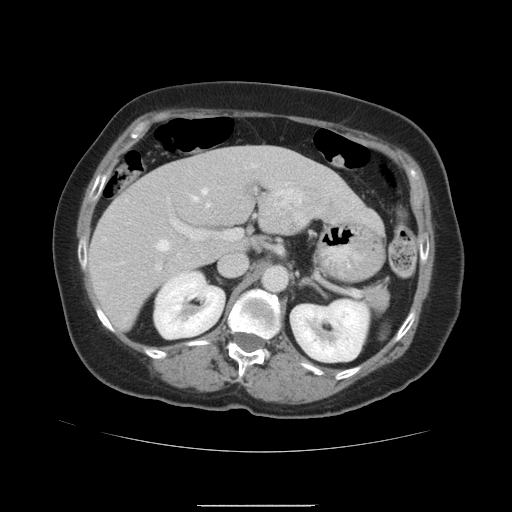
512x512, Computed tomography, Liver

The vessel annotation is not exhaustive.
The liver tumor is at (263, 182, 340, 232). 14 hepatic vessel regions are bounded by (171, 217, 243, 241), (119, 262, 124, 263), (103, 238, 106, 240), (127, 200, 128, 201), (157, 240, 170, 251), (246, 163, 257, 168), (192, 196, 199, 201), (207, 203, 210, 206), (181, 273, 186, 274), (301, 221, 305, 224), (126, 318, 127, 320), (202, 188, 207, 194), (178, 255, 179, 256), (156, 265, 161, 270).